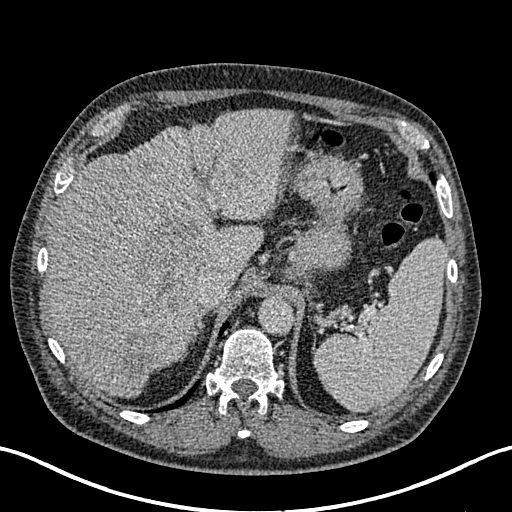 CT slice
• liver: (48,110,293,398)
• liver lesion: (197,185,216,202), (225,150,265,187), (120,331,162,382), (133,216,212,311)